Slice index 117
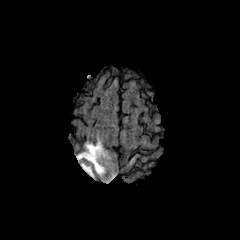
FLAIR magnetic resonance.
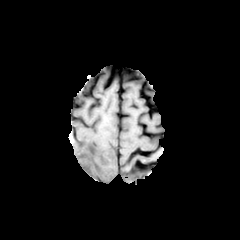
T1-weighted MR of the same slice.
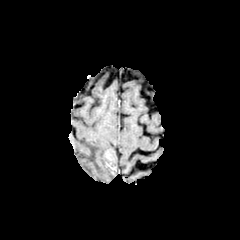
Post-contrast T1-weighted MRI.
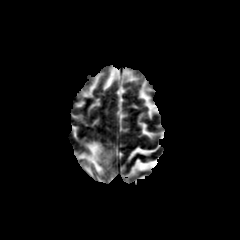
T2-weighted MR.
Enhancing tumor: (103,151,113,169).
Edema: (76,138,115,180).